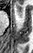
Hippocampus, Image size 33x53, MRI slice

The anterior hippocampus is located at [16, 4, 22, 16].